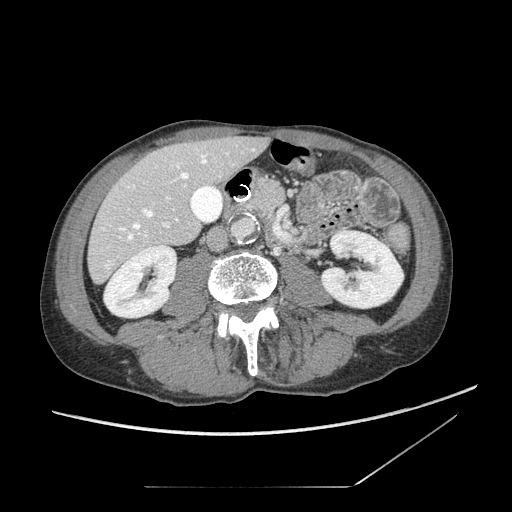
Abdomen | CT slice

Pancreas: bounding box box(251, 177, 283, 209).